FLAIR MR image.
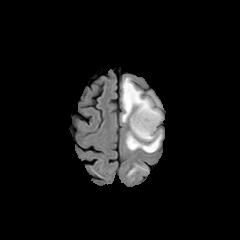
T1-weighted MR image.
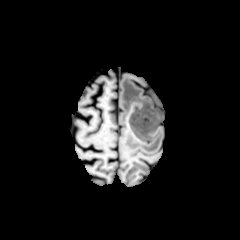
Post-contrast T1-weighted MR.
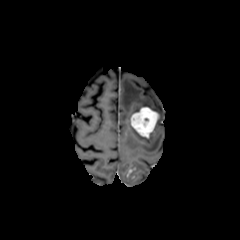
T2-weighted MRI.
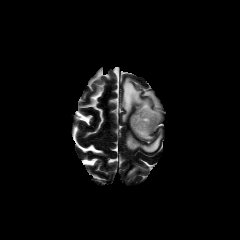
240x240 px; Head
• edema: bbox(152, 108, 161, 130); bbox(148, 91, 159, 106); bbox(121, 77, 152, 122); bbox(126, 128, 161, 152)
• enhancing tumor: bbox(130, 107, 159, 138)